FLAIR MR image.
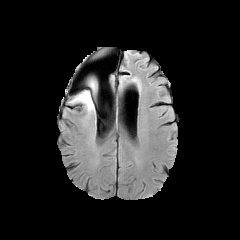
T1-weighted MRI.
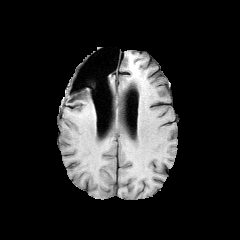
Post-contrast T1-weighted MRI.
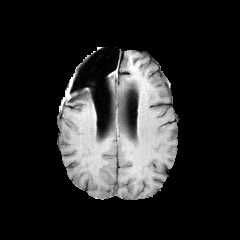
T2-weighted MR image.
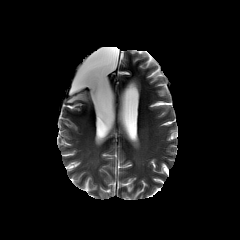
The edema lies within 68:79:97:115.